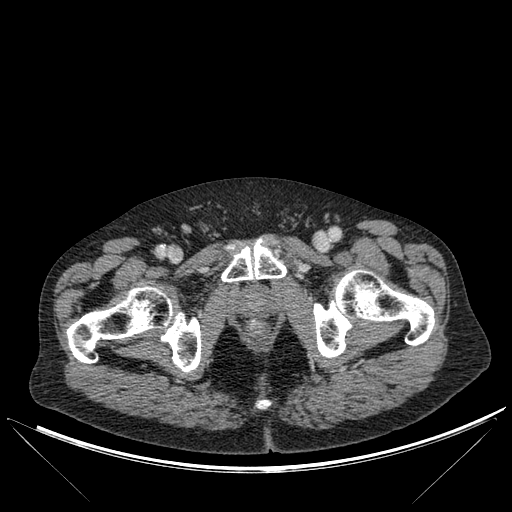 Image size 512x512 | CT slice

bone:
  - [67, 286, 201, 372]
  - [221, 239, 286, 281]
  - [313, 270, 434, 357]